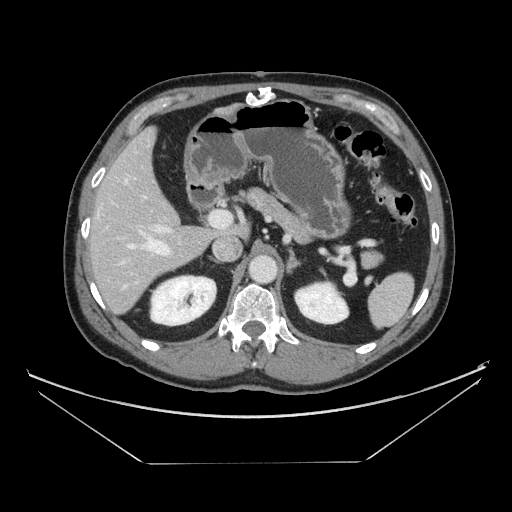
CT image

{"pancreas": ["box=[360, 249, 382, 268]", "box=[236, 187, 310, 243]"]}